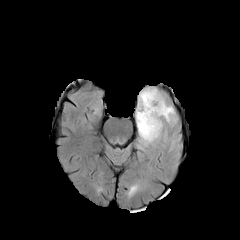
FLAIR MR image.
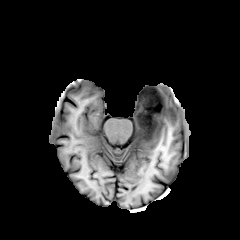
Same slice, T1-weighted magnetic resonance.
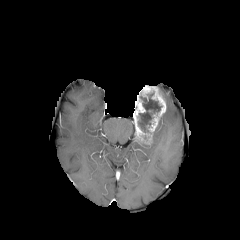
Same slice, post-contrast T1-weighted MR.
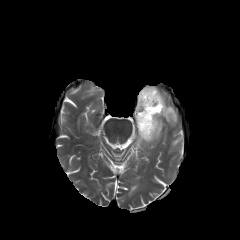
T2-weighted MR.
Brain; 240x240
The non-enhancing tumor core lies within region(137, 93, 161, 132). The enhancing tumor is bounded by region(135, 86, 166, 140). 3 edema regions are bounded by region(137, 139, 150, 146); region(162, 103, 177, 123); region(151, 120, 162, 141).